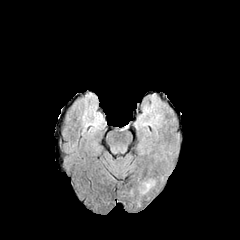
FLAIR magnetic resonance.
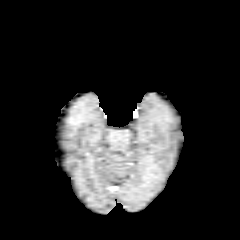
T1-weighted magnetic resonance.
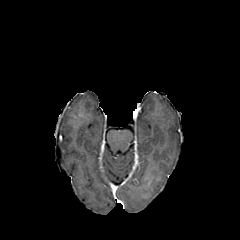
Same slice, post-contrast T1-weighted MR image.
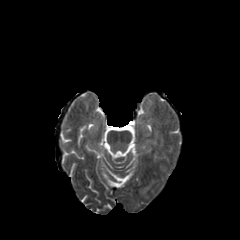
Same slice, T2-weighted MR.
240x240
Edema at box(143, 179, 154, 192).